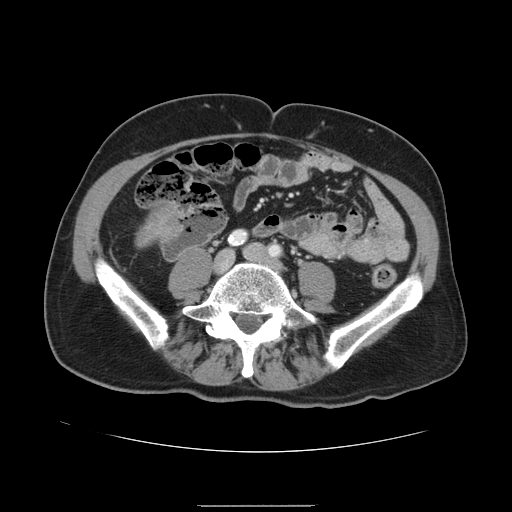 CT slice
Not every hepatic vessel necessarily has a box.
{
  "liver_tumor": [
    "[140,209,178,239]"
  ]
}